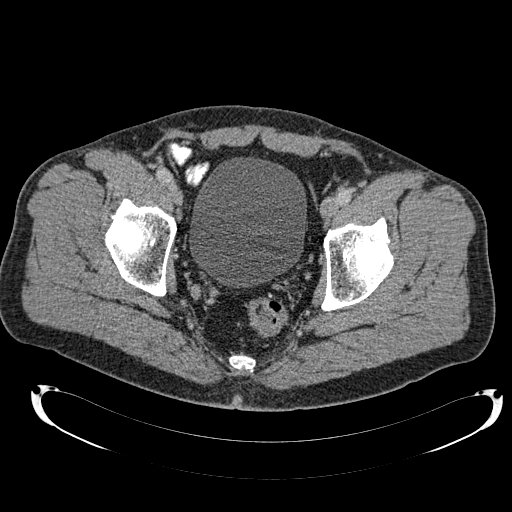

CT scan slice, Image size 512x512, Lower abdomen
{"urinary_bladder": ["l=189, t=157, r=306, b=287"]}